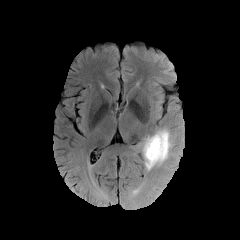
FLAIR magnetic resonance.
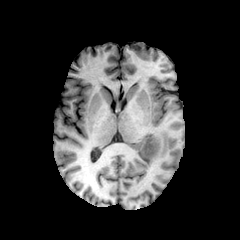
T1-weighted MR image.
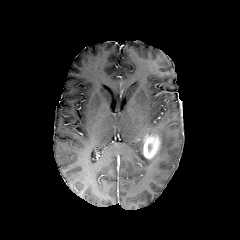
Post-contrast T1-weighted magnetic resonance.
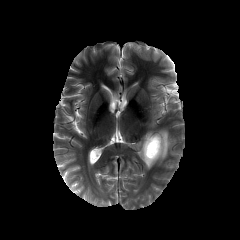
Same slice, T2-weighted MR.
Image size 240x240.
enhancing_tumor:
  - box(143, 134, 159, 158)
edema:
  - box(143, 128, 175, 171)